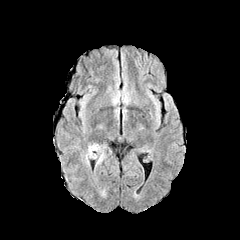
FLAIR MRI.
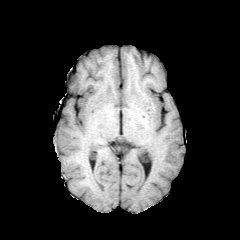
T1-weighted MR image.
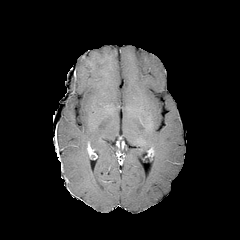
Post-contrast T1-weighted magnetic resonance.
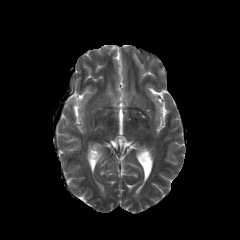
T2-weighted MR image.
Head
2 edema regions are located at region(82, 151, 89, 166); region(88, 143, 106, 164).